Slice 18/38. Liver. CT slice.

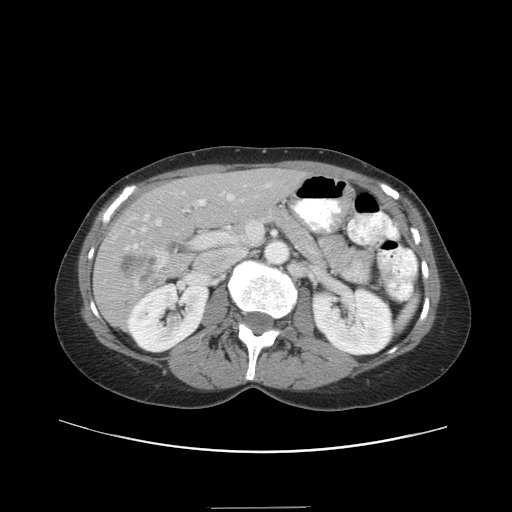

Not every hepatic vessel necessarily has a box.
liver_tumor:
  - bbox(121, 255, 156, 282)
hepatic_vessel:
  - bbox(141, 227, 145, 231)
  - bbox(125, 244, 137, 249)
  - bbox(156, 218, 161, 225)
  - bbox(156, 253, 166, 269)
  - bbox(131, 230, 134, 233)
  - bbox(184, 209, 188, 211)
  - bbox(226, 194, 233, 199)
  - bbox(198, 199, 205, 205)
  - bbox(134, 281, 137, 284)
  - bbox(221, 191, 225, 194)
  - bbox(132, 216, 135, 219)
  - bbox(141, 242, 143, 243)
  - bbox(143, 214, 149, 220)